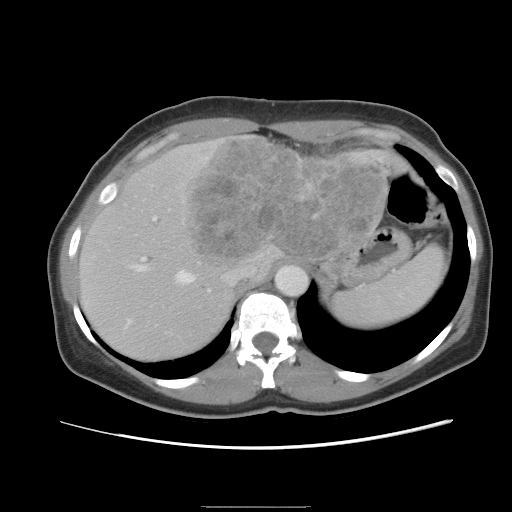
CT image
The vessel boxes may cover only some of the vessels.
{"hepatic_vessel": ["(221,253,262,285)", "(126,319,131,324)", "(207,289,209,290)", "(152,216,155,219)", "(133,265,143,270)", "(141,257,144,259)", "(175,270,192,283)"], "liver_tumor": ["(181,139,385,268)"]}